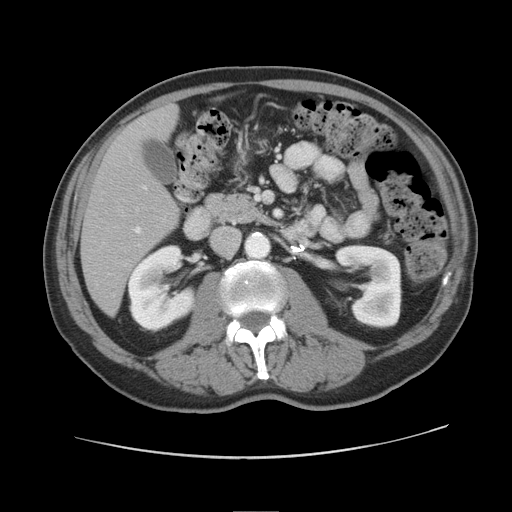
CT
Pancreas: bounding box 220, 191, 262, 226.